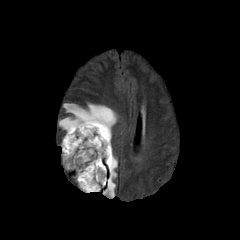
FLAIR MR.
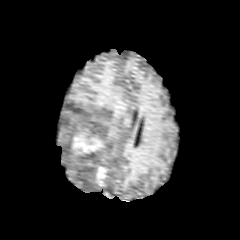
Same slice, T1-weighted MR.
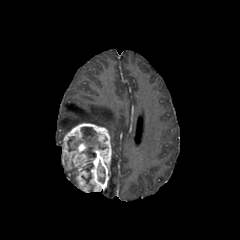
Post-contrast T1-weighted MRI.
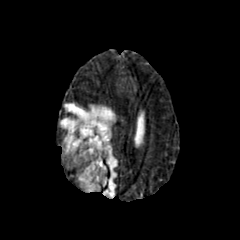
T2-weighted magnetic resonance of the same slice.
Head
Edema: bounding box rect(103, 153, 117, 198); rect(59, 103, 117, 136).
Enhancing tumor: bounding box rect(61, 122, 112, 192).
Non-enhancing tumor core: bounding box rect(81, 175, 91, 183); rect(82, 127, 94, 138); rect(87, 147, 95, 156).